512x512 px | Slice index 18 | CT 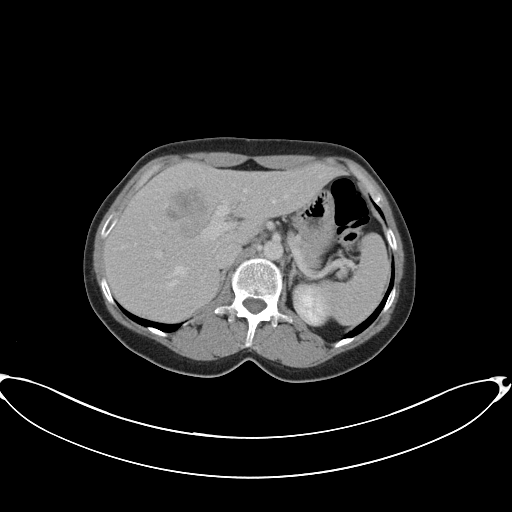
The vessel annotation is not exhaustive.
7 hepatic vessel regions are bounded by (left=243, top=189, right=247, bottom=192), (left=220, top=196, right=221, bottom=198), (left=155, top=252, right=161, bottom=257), (left=201, top=199, right=231, bottom=239), (left=174, top=266, right=184, bottom=274), (left=272, top=199, right=275, bottom=203), (left=284, top=194, right=287, bottom=198). The liver tumor appears at (left=171, top=192, right=204, bottom=220).